T2-weighted MR.
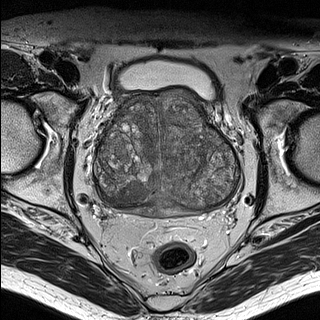
ADC MR image.
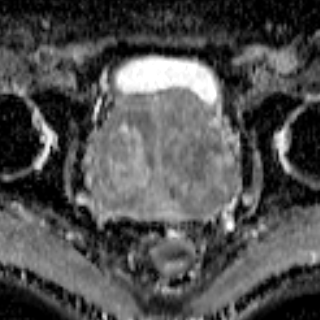
Prostate.
prostate transition zone: box(95, 90, 235, 209) | prostate peripheral zone: box(111, 201, 202, 214)